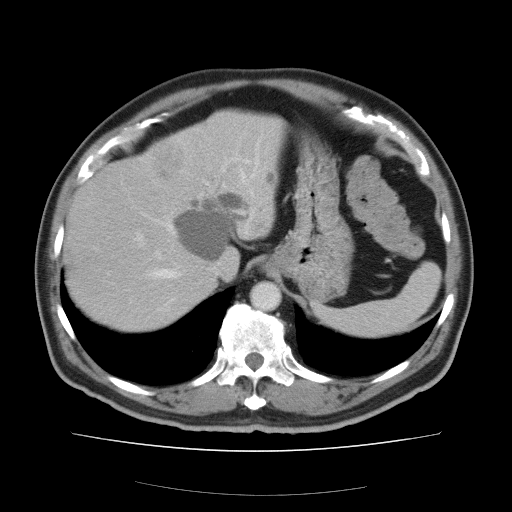

Abdomen; CT slice
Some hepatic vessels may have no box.
hepatic_vessel:
  - 155,252,157,257
  - 150,268,177,277
  - 154,214,174,234
  - 136,233,143,245
liver_tumor:
  - 155,144,181,181